Field of view 396 mm wide, 1.50 mm slice spacing; Slice index 99; 512x512; Computed tomography
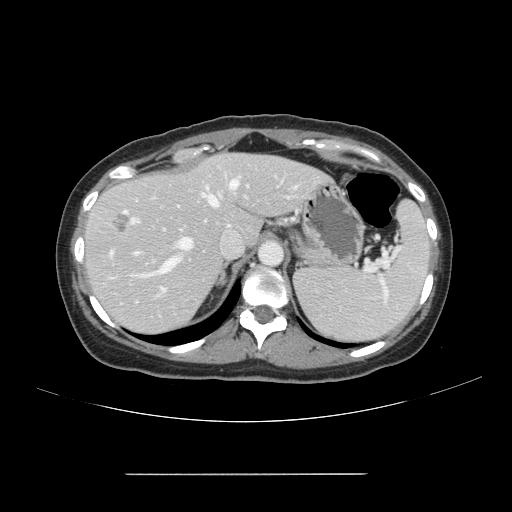 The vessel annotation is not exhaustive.
hepatic_vessel:
  - [230, 179, 237, 188]
  - [138, 257, 178, 276]
  - [294, 186, 296, 187]
  - [124, 210, 127, 213]
  - [131, 218, 138, 222]
  - [206, 186, 207, 189]
  - [202, 193, 217, 206]
  - [110, 250, 112, 255]
  - [238, 176, 239, 178]
  - [135, 252, 139, 253]
  - [218, 194, 220, 196]
  - [178, 238, 191, 249]
liver_tumor:
  - [114, 215, 130, 231]